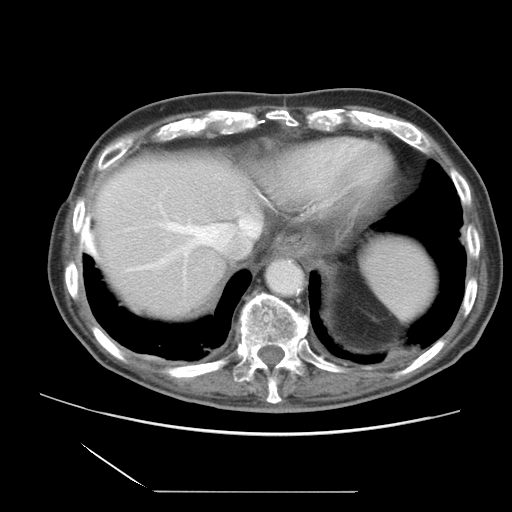

Liver | CT slice
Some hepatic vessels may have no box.
Findings:
* hepatic vessel: 127:202:260:282, 224:206:228:207